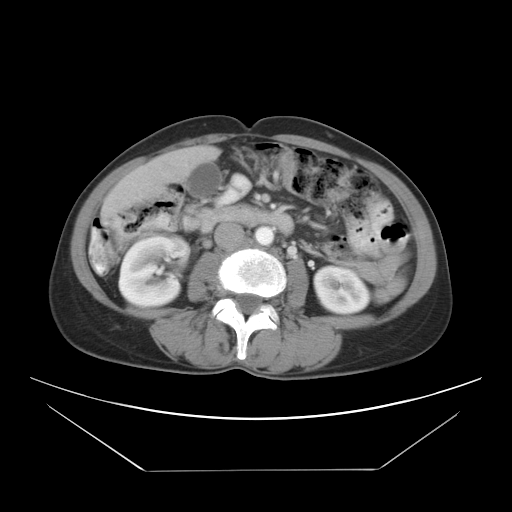

CT scan slice | Liver
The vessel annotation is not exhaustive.
7 hepatic vessel regions are located at left=132, top=183, right=134, bottom=185; left=130, top=195, right=135, bottom=198; left=109, top=195, right=115, bottom=199; left=184, top=163, right=186, bottom=165; left=139, top=191, right=140, bottom=195; left=123, top=201, right=126, bottom=202; left=104, top=203, right=109, bottom=214.